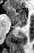
MRI. Hippocampus.

The posterior hippocampus is at bbox=[16, 23, 25, 27]. The anterior hippocampus lies within bbox=[7, 7, 25, 24].